Liver; CT slice; Image size 512x512

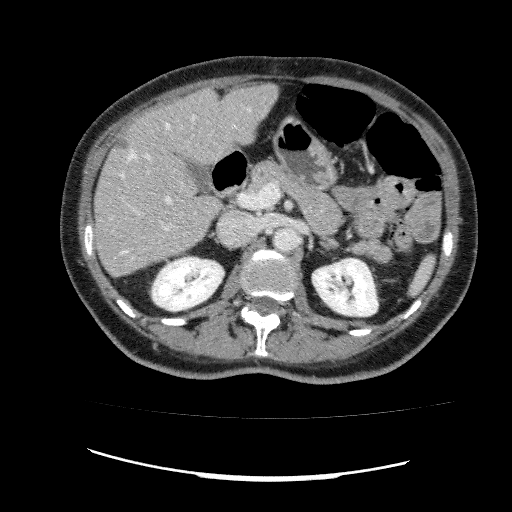
The liver appears at <box>93,84,276,274</box>. The liver lesion is located at <box>113,137,128,150</box>. 2 kidney regions are located at <box>312,258,378,316</box>, <box>152,257,223,310</box>.